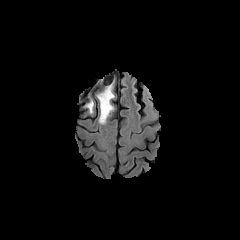
FLAIR magnetic resonance.
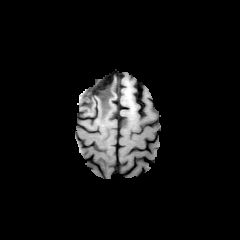
Same slice, T1-weighted MR image.
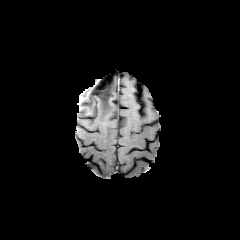
Post-contrast T1-weighted MRI of the same slice.
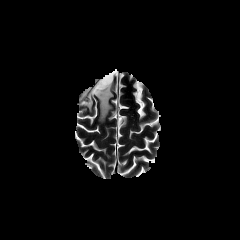
T2-weighted MRI of the same slice.
Image size 240x240
Edema — rect(84, 80, 113, 123).